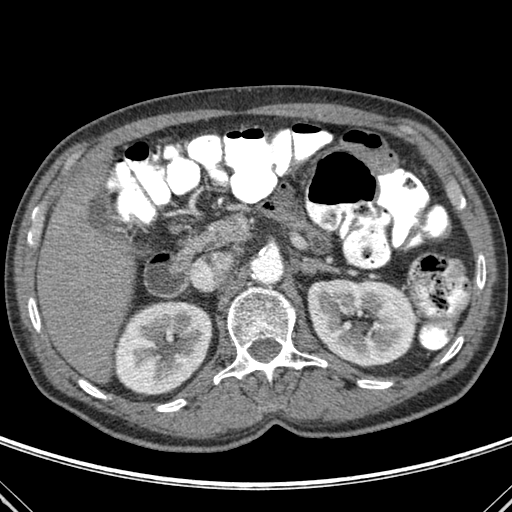
512x512; CT image; Liver
Liver — (x1=38, y1=154, x2=135, y2=382).
Bone — (x1=440, y1=336, x2=463, y2=363), (x1=476, y1=254, x2=485, y2=288), (x1=28, y1=297, x2=40, y2=331), (x1=27, y1=232, x2=33, y2=244), (x1=156, y1=399, x2=186, y2=412), (x1=78, y1=379, x2=106, y2=398), (x1=460, y1=197, x2=465, y2=207), (x1=358, y1=380, x2=392, y2=389), (x1=213, y1=287, x2=327, y2=383).
Kidney — (x1=308, y1=280, x2=415, y2=364), (x1=116, y1=303, x2=210, y2=393), (x1=167, y1=325, x2=173, y2=340).